FLAIR MR.
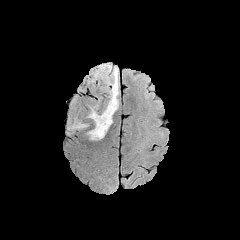
T1-weighted magnetic resonance.
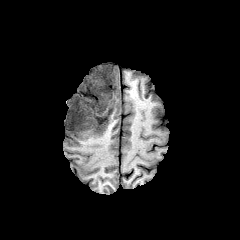
Post-contrast T1-weighted MR image.
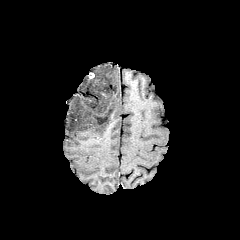
T2-weighted MR image.
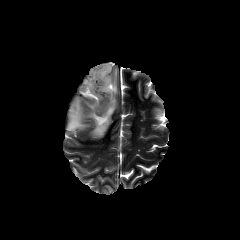
Head
<segmentation>
  <edema>rect(67, 64, 120, 139)</edema>
</segmentation>